FLAIR MRI.
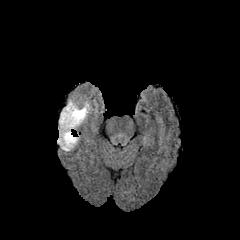
T1-weighted magnetic resonance.
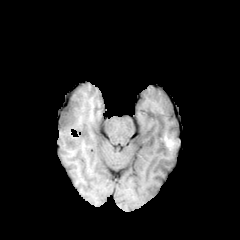
Post-contrast T1-weighted MRI.
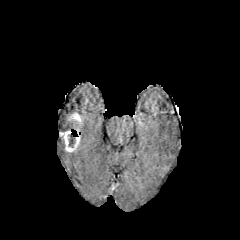
T2-weighted MR.
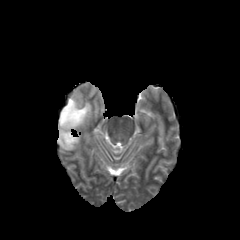
2 non-enhancing tumor core regions appear at x1=68, y1=134, x2=76, y2=147; x1=59, y1=100, x2=81, y2=125. 3 edema regions appear at x1=69, y1=95, x2=92, y2=123; x1=57, y1=136, x2=66, y2=151; x1=58, y1=121, x2=81, y2=132. 2 enhancing tumor regions appear at x1=59, y1=130, x2=79, y2=151; x1=67, y1=113, x2=82, y2=124.